CT image, Image width 403 mm 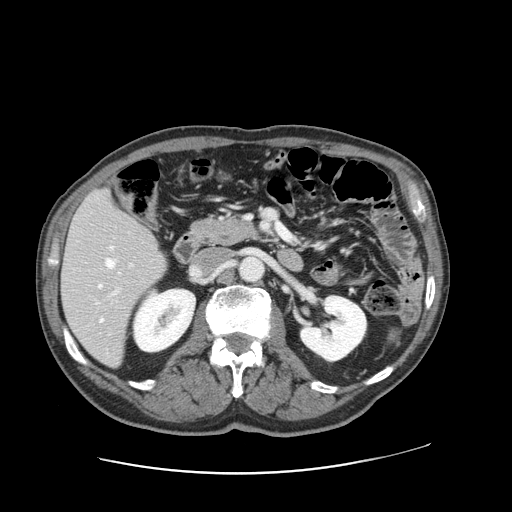
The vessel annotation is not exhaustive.
Annotated regions:
* hepatic vessel: (x1=110, y1=246, x2=112, y2=248), (x1=130, y1=264, x2=132, y2=265), (x1=112, y1=292, x2=116, y2=294), (x1=100, y1=319, x2=102, y2=320), (x1=106, y1=259, x2=113, y2=267), (x1=98, y1=285, x2=101, y2=287)